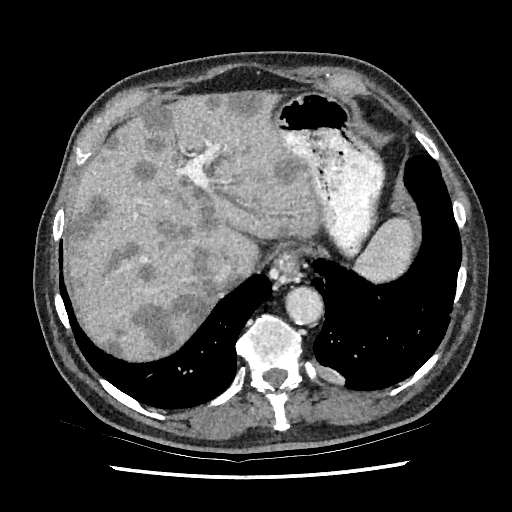

CT scan slice

Liver: bounding box [68,93,321,358].
Hepatic lesion: bounding box [104,331,123,356], [104,240,141,273], [143,108,175,151], [151,185,225,247], [132,247,227,354], [277,225,290,235], [139,267,154,281], [105,135,121,153], [213,93,263,115], [262,153,305,189], [133,160,161,182], [70,193,113,263].